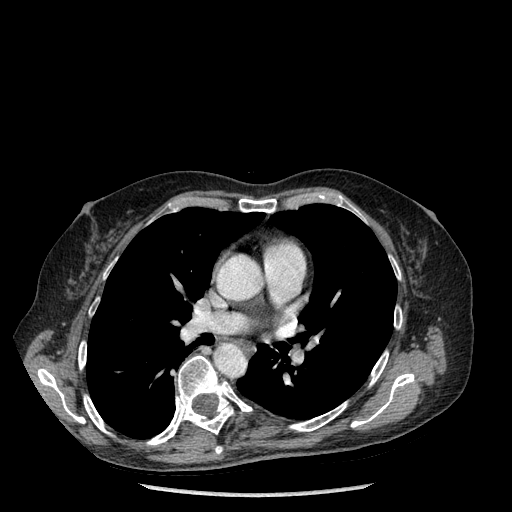
512x512 px. CT slice.

2 lung regions are bounded by 237:204:396:419, 86:207:264:438. 15 bone regions are located at 215:446:222:453, 389:255:400:279, 351:373:414:427, 337:195:365:221, 394:306:402:329, 289:401:347:431, 37:368:85:423, 146:355:253:445, 89:298:99:315, 239:198:276:212, 163:203:176:212, 103:259:116:279, 369:351:388:386, 78:341:86:369, 83:395:110:434.